FLAIR MRI.
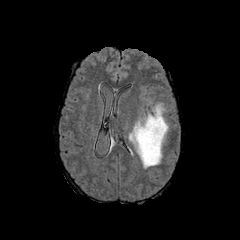
T1-weighted MRI.
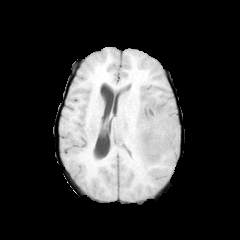
Post-contrast T1-weighted MR.
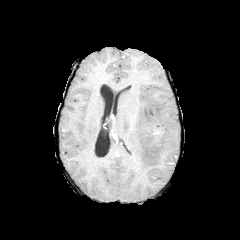
T2-weighted MR image.
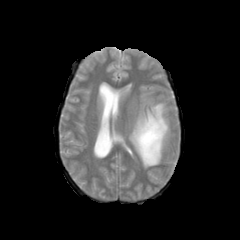
240x240 px; Head
The edema lies within x1=129, y1=102, x2=169, y2=168. The non-enhancing tumor core is located at x1=140, y1=124, x2=163, y2=147.